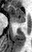
MR image

Anterior hippocampus: (6,5,25,22).